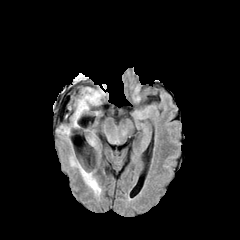
FLAIR MRI.
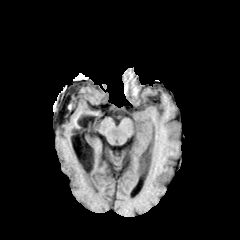
T1-weighted magnetic resonance.
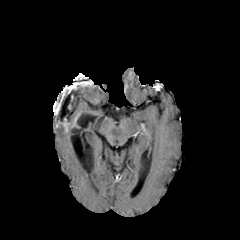
Same slice, post-contrast T1-weighted magnetic resonance.
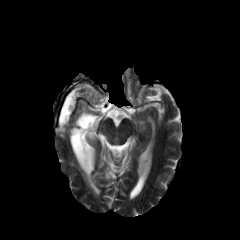
T2-weighted magnetic resonance.
edema: (70,153,101,196), (72,87,105,126), (60,125,70,135)